CT scan slice. Slice 81/871.
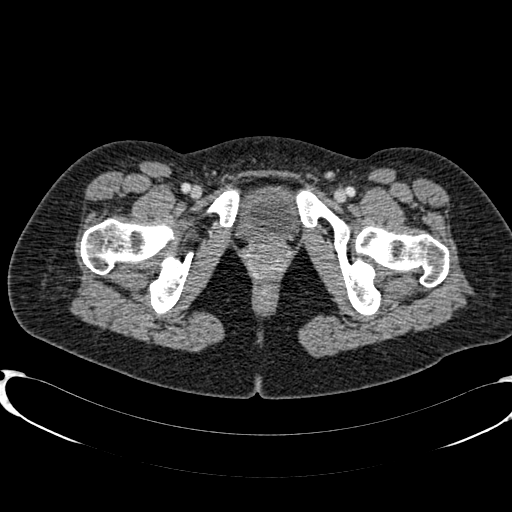
{
  "urinary_bladder": [
    "bbox=[235, 185, 304, 242]"
  ]
}